Slice index 80; MR image; Cardiac 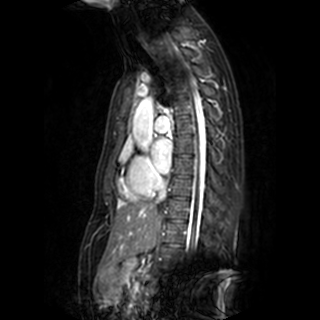

{"left_atrium": ["<box>152,138,172,173</box>"]}